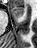
MR.
Segmented structures:
- anterior hippocampus: {"x1": 13, "y1": 7, "x2": 24, "y2": 17}